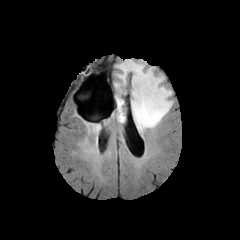
FLAIR MR image.
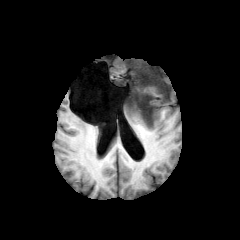
T1-weighted MR.
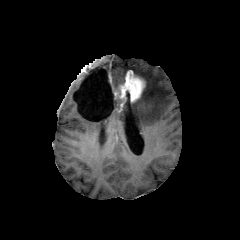
Post-contrast T1-weighted MR of the same slice.
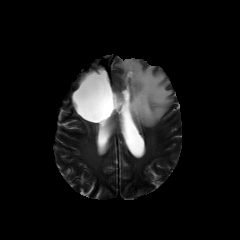
Same slice, T2-weighted MR.
240x240 px.
Non-enhancing tumor core at bbox(114, 88, 120, 111); bbox(118, 90, 143, 117).
Enhancing tumor at bbox(115, 70, 145, 112).
Edema at bbox(116, 59, 173, 138); bbox(116, 112, 125, 123).